512x512 | Liver | CT

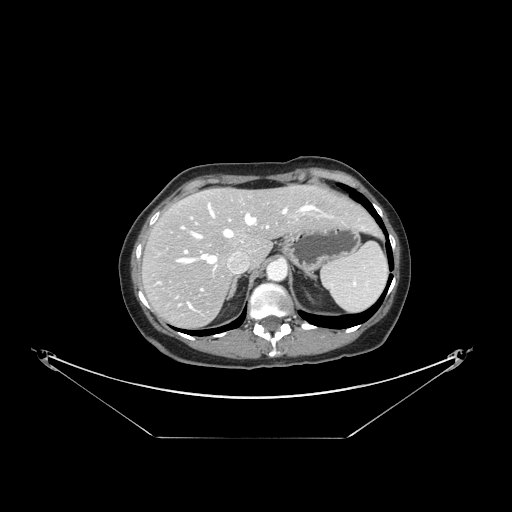

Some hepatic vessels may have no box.
Hepatic vessel = [224,230,232,236], [208,206,212,214], [302,207,313,209], [194,234,199,237], [246,215,255,223].